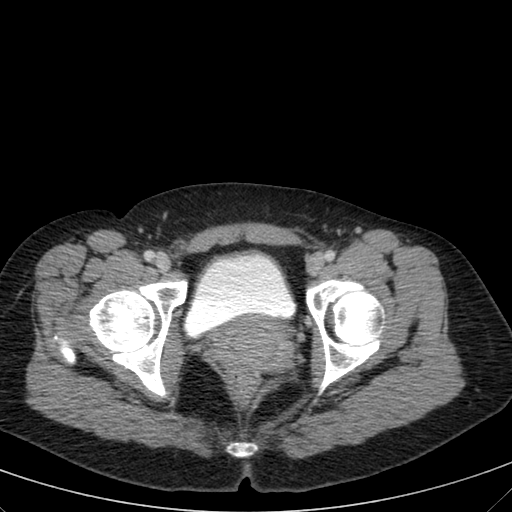
Lower abdomen, 512x512 px, CT image

The urinary bladder is located at 185 258 293 337.